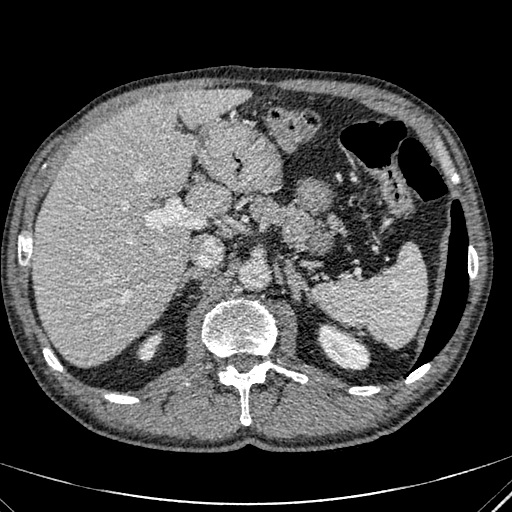 Computed tomography
Hepatic lesion: left=157, top=93, right=179, bottom=106.
Liver: left=185, top=181, right=231, bottom=216; left=33, top=89, right=252, bottom=364.
Kidney: left=141, top=336, right=159, bottom=358; left=320, top=326, right=368, bottom=368.